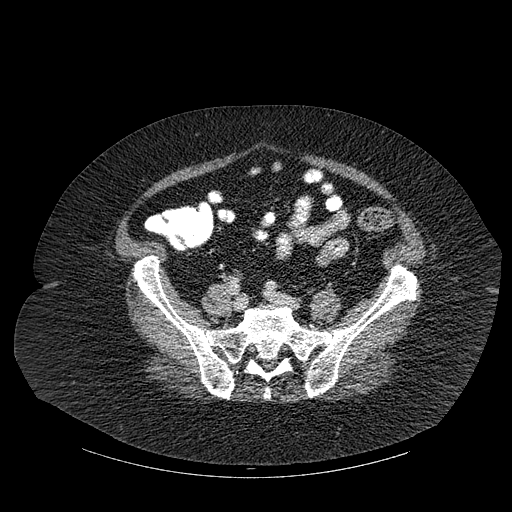 Computed tomography

{
  "bone": [
    "<box>133,255,417,398</box>",
    "<box>264,387,270,398</box>",
    "<box>245,358,291,381</box>"
  ]
}